FLAIR MRI.
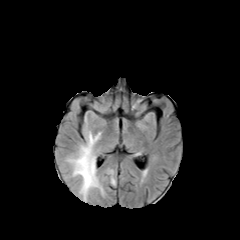
T1-weighted magnetic resonance.
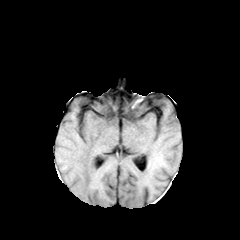
Post-contrast T1-weighted magnetic resonance.
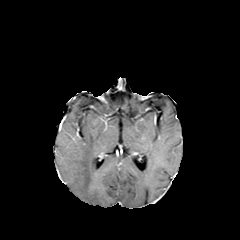
T2-weighted MR.
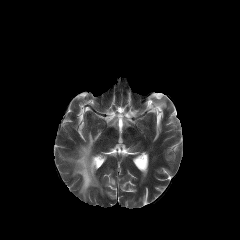
Head, 240x240
Findings:
• edema: x1=107 y1=176 x2=115 y2=185, x1=66 y1=131 x2=103 y2=200